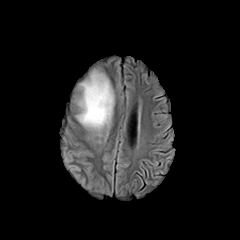
FLAIR MR image.
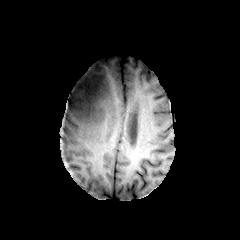
T1-weighted MRI.
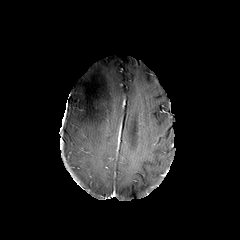
Same slice, post-contrast T1-weighted MR.
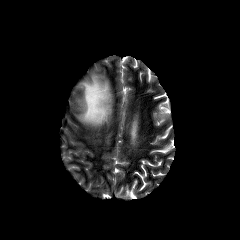
Same slice, T2-weighted magnetic resonance.
Findings:
• edema: 76, 70, 114, 132